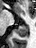

MRI slice | Hippocampus | Image size 36x48

The posterior hippocampus appears at 15,25,27,36.